FLAIR MRI.
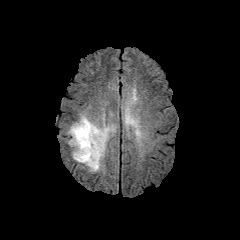
T1-weighted MR.
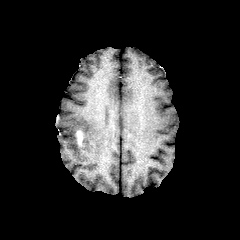
Post-contrast T1-weighted magnetic resonance.
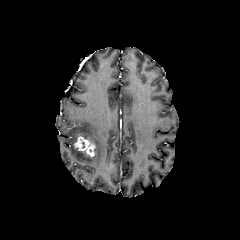
T2-weighted MR.
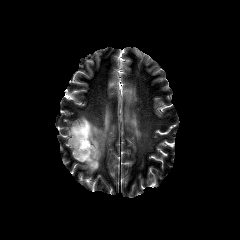
Annotated regions:
* enhancing tumor: <box>74,136,95,156</box>
* non-enhancing tumor core: <box>72,134,88,146</box>
* edema: <box>122,106,137,129</box>, <box>66,114,115,173</box>